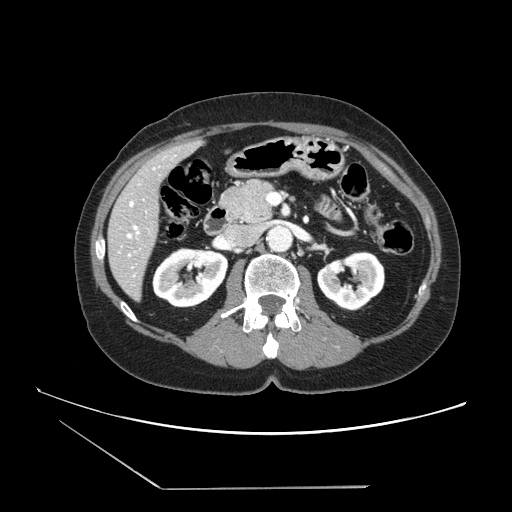
CT scan slice
pancreas: box=[221, 181, 273, 222]